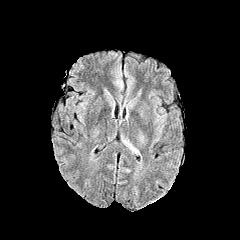
FLAIR magnetic resonance.
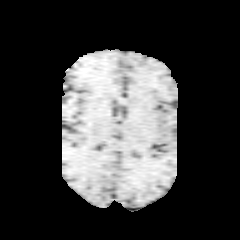
T1-weighted MR.
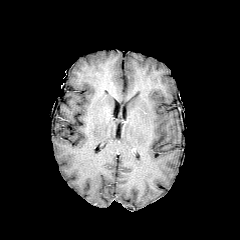
Post-contrast T1-weighted MR image.
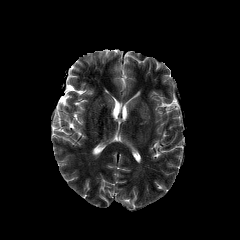
T2-weighted MRI of the same slice.
Edema: bounding box (x1=122, y1=138, x2=139, y2=153).